CT slice; Field of view 343 mm wide, 1.50 mm slice spacing

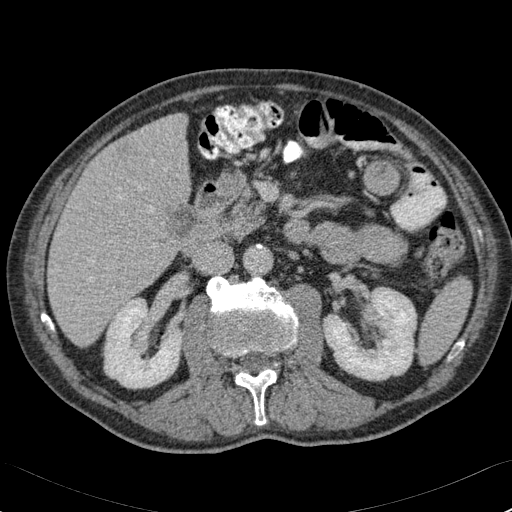
{"liver": ["(left=48, top=114, right=189, bottom=346)"], "kidney": ["(left=104, top=298, right=181, bottom=387)", "(left=323, top=287, right=416, bottom=380)"], "focal_liver_lesion": ["(left=115, top=139, right=139, bottom=162)"]}